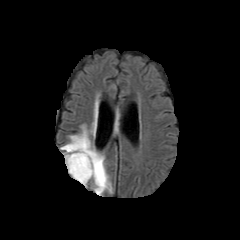
FLAIR MR.
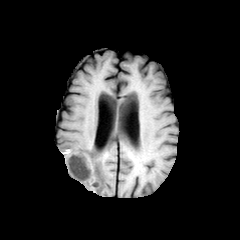
T1-weighted MR.
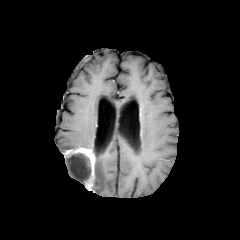
Post-contrast T1-weighted MR of the same slice.
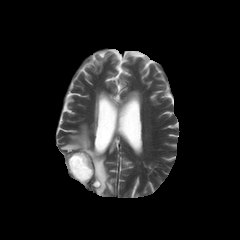
T2-weighted magnetic resonance.
240x240 px. Head.
Annotated regions:
* non-enhancing tumor core: bbox=[64, 150, 94, 183]
* enhancing tumor: bbox=[66, 146, 95, 176]
* edema: bbox=[62, 129, 112, 194]